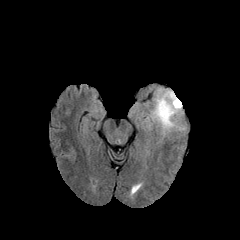
FLAIR MR.
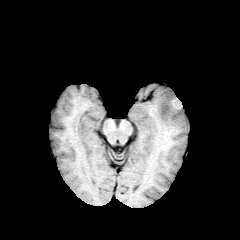
T1-weighted MRI.
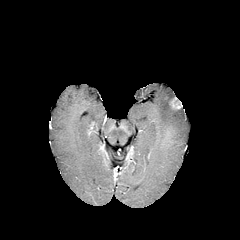
Post-contrast T1-weighted magnetic resonance.
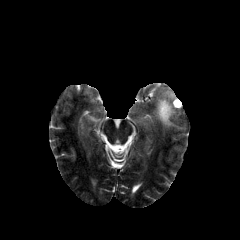
Same slice, T2-weighted magnetic resonance.
{"enhancing_tumor": ["<bbox>169, 96, 182, 110</bbox>"], "edema": ["<bbox>131, 103, 142, 113</bbox>", "<bbox>135, 86, 186, 136</bbox>"]}